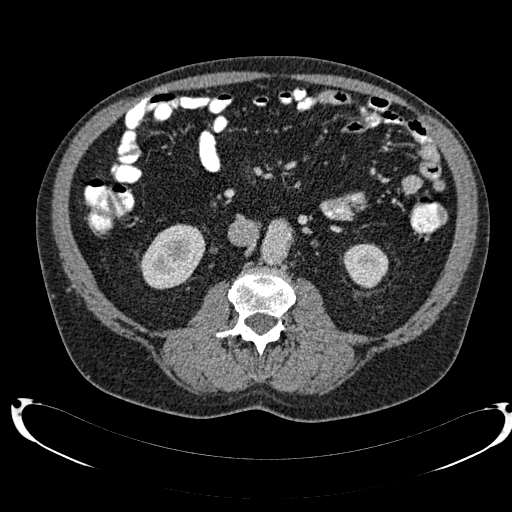

CT image
2 kidney regions are located at (141,224,204,288), (343,244,388,287).